Slice 27/689. 512x512. CT slice.

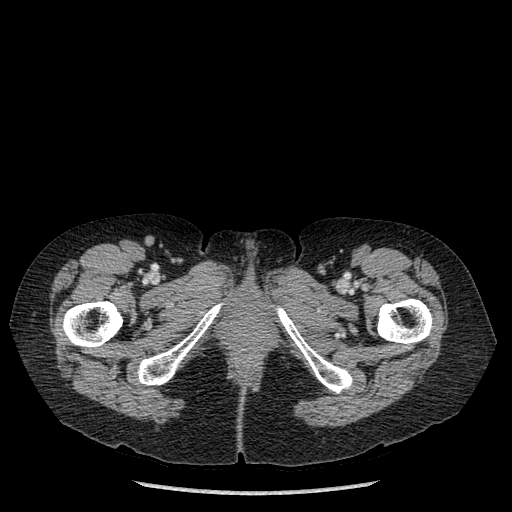
Bone: bounding box {"x1": 59, "y1": 300, "x2": 122, "y2": 349}, {"x1": 377, "y1": 299, "x2": 433, "y2": 347}, {"x1": 137, "y1": 303, "x2": 222, "y2": 385}, {"x1": 275, "y1": 307, "x2": 352, "y2": 393}.